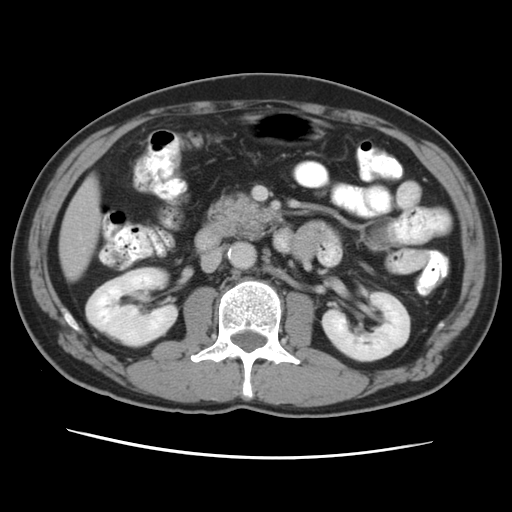
Computed tomography | Abdomen | 512x512 px
The pancreas appears at x1=207, y1=193, x2=268, y2=241.